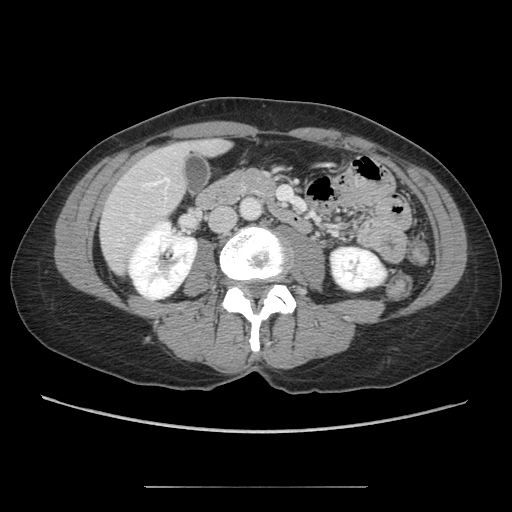
Computed tomography
Pancreas — region(228, 167, 277, 200).